Image width 403 mm; Slice index 29; CT image; Abdomen
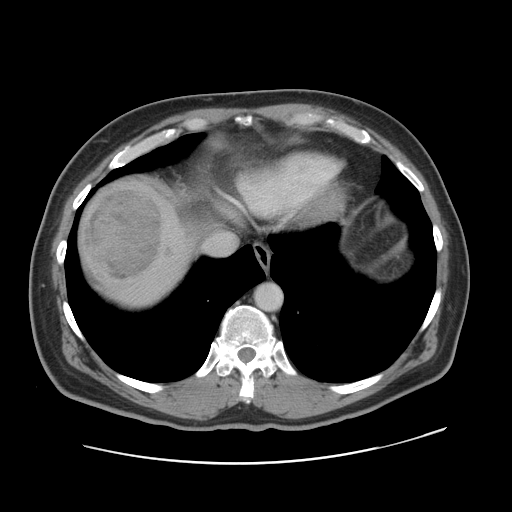

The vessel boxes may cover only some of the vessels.
2 liver tumor regions appear at rect(83, 189, 162, 280); rect(164, 247, 174, 258). The hepatic vessel is located at rect(205, 248, 224, 254).